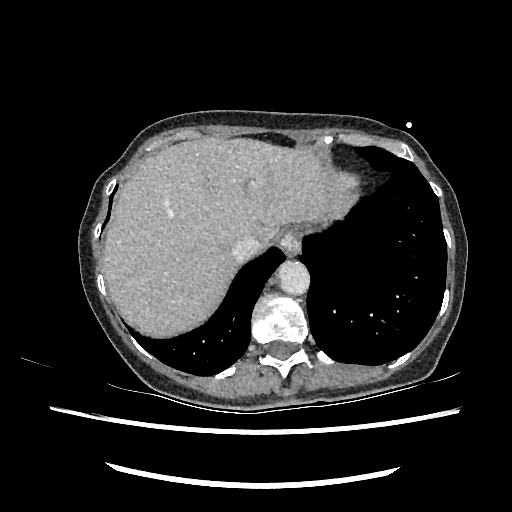

CT slice
liver:
  - (105, 138, 354, 334)